Liver, Slice index 18, CT, Field of view 416 mm wide, 5.00 mm slice spacing 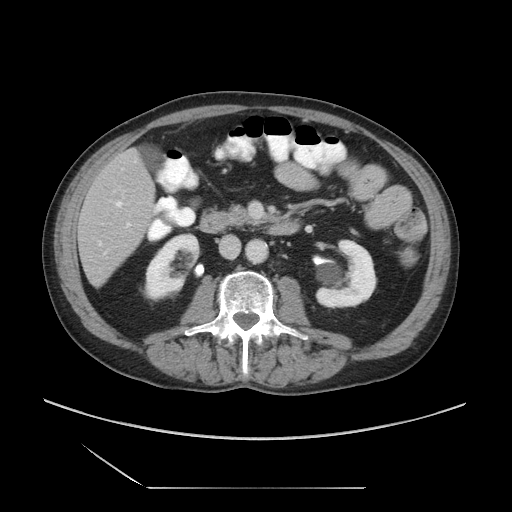

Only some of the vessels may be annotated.
7 hepatic vessel regions are located at x1=113 y1=190 x2=115 y2=192, x1=126 y1=223 x2=130 y2=226, x1=118 y1=186 x2=120 y2=189, x1=98 y1=241 x2=101 y2=245, x1=116 y1=201 x2=121 y2=206, x1=123 y1=190 x2=124 y2=197, x1=134 y1=159 x2=136 y2=162.